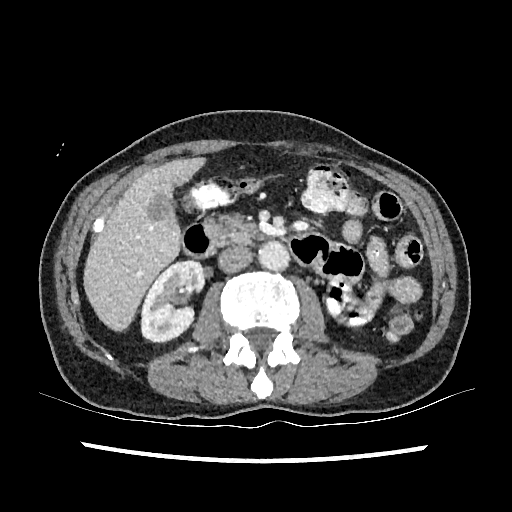 512x512 px, CT
Findings:
* focal liver lesion: (147, 193, 172, 221)
* liver: (86, 158, 204, 328)
* kidney: (142, 260, 203, 341)